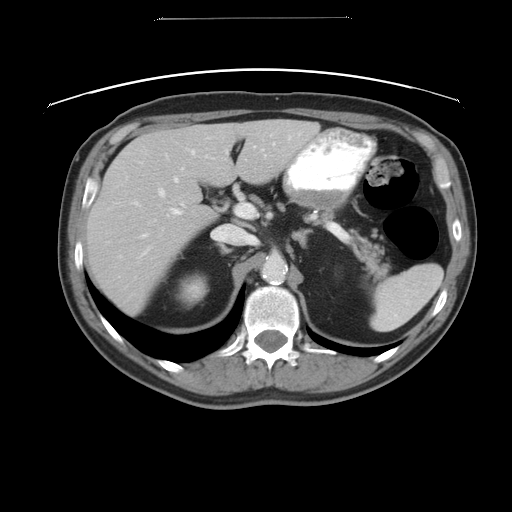
Computed tomography, Abdomen, Image size 512x512
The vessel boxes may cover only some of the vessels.
Segmented structures:
* hepatic vessel: bbox=[142, 233, 147, 236]; bbox=[171, 208, 181, 213]; bbox=[134, 201, 139, 204]; bbox=[159, 188, 165, 195]; bbox=[212, 226, 253, 243]; bbox=[174, 177, 178, 181]; bbox=[141, 248, 148, 255]; bbox=[181, 202, 185, 207]; bbox=[236, 204, 255, 219]; bbox=[288, 137, 290, 138]; bbox=[181, 167, 183, 169]; bbox=[119, 255, 121, 256]